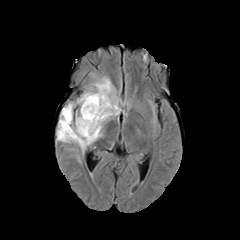
FLAIR MRI.
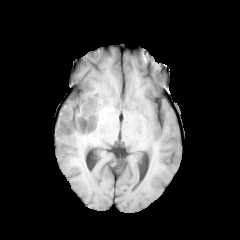
Same slice, T1-weighted magnetic resonance.
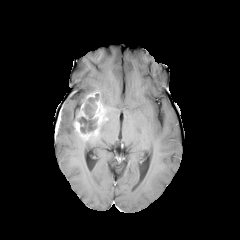
Post-contrast T1-weighted MR image.
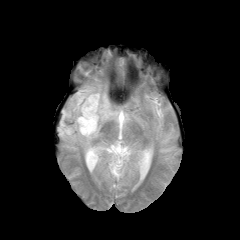
T2-weighted magnetic resonance.
240x240
Non-enhancing tumor core — 74,92,101,133.
Edema — 57,73,124,153.
Enhancing tumor — 92,100,107,126; 76,102,88,118; 74,120,98,137.